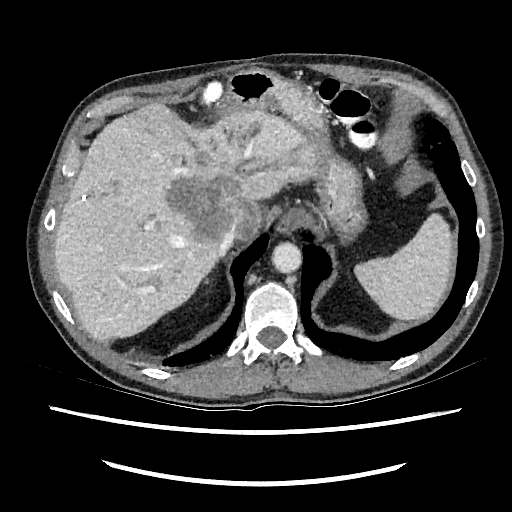

CT scan slice
<segmentation>
  <liver>(left=54, top=102, right=318, bottom=339)</liver>
  <focal_liver_lesion>(left=194, top=151, right=208, bottom=170), (left=175, top=156, right=186, bottom=166), (left=165, top=175, right=259, bottom=240)</focal_liver_lesion>
</segmentation>